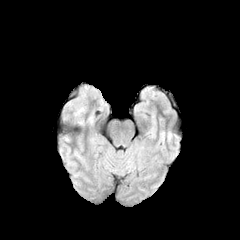
FLAIR magnetic resonance.
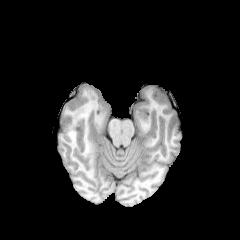
T1-weighted MR image.
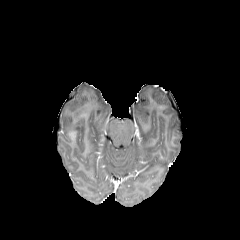
Same slice, post-contrast T1-weighted MRI.
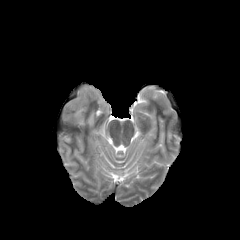
T2-weighted MRI of the same slice.
Brain
edema: 72:98:85:119 | non-enhancing tumor core: 74:105:85:121